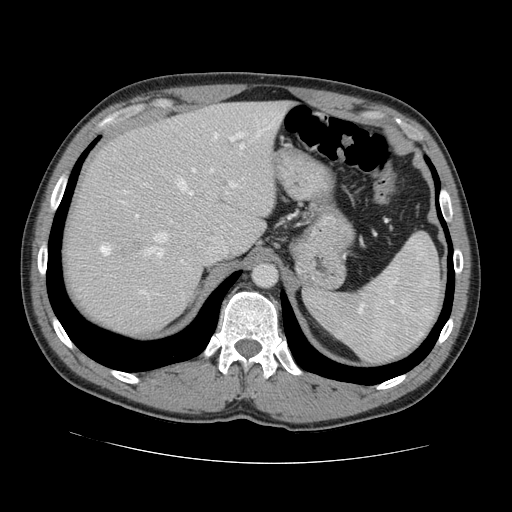
CT | Liver
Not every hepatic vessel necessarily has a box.
Findings:
* hepatic vessel (most prominent 15 of 22): box=[256, 113, 281, 137]; box=[122, 191, 128, 192]; box=[230, 183, 237, 187]; box=[118, 200, 126, 203]; box=[177, 179, 192, 194]; box=[154, 233, 166, 243]; box=[239, 144, 243, 149]; box=[141, 183, 147, 185]; box=[192, 168, 194, 171]; box=[213, 134, 217, 139]; box=[210, 169, 212, 172]; box=[252, 113, 258, 124]; box=[230, 131, 246, 140]; box=[145, 247, 162, 257]; box=[138, 290, 149, 300]